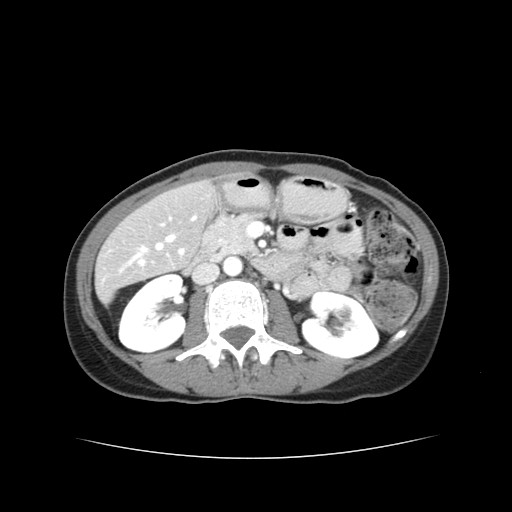

Image size 512x512, CT
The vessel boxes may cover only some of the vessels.
hepatic_vessel:
  - region(132, 248, 145, 264)
  - region(193, 217, 195, 219)
  - region(168, 236, 173, 241)
  - region(180, 250, 183, 253)
  - region(157, 244, 161, 249)